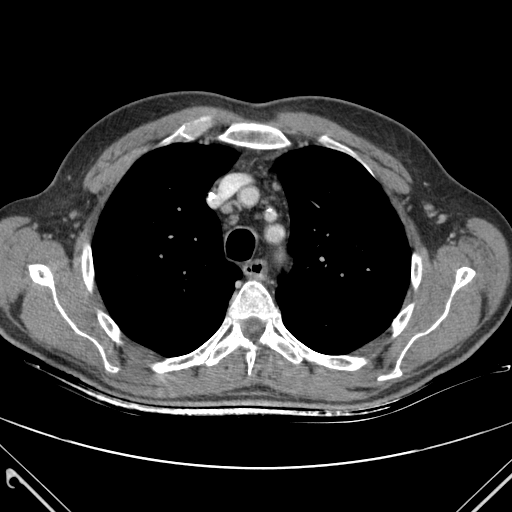 CT image; Chest
<segmentation>
  <bone>box=[219, 123, 289, 148]; box=[153, 281, 365, 374]; box=[392, 304, 413, 336]; box=[323, 136, 360, 160]; box=[98, 312, 119, 341]; box=[29, 264, 117, 371]; box=[451, 267, 474, 297]; box=[164, 118, 213, 142]; box=[82, 246, 93, 290]; box=[411, 254, 421, 287]; box=[378, 298, 450, 380]</bone>
  <lung>box=[274, 146, 410, 354]; box=[92, 143, 242, 356]</lung>
</segmentation>